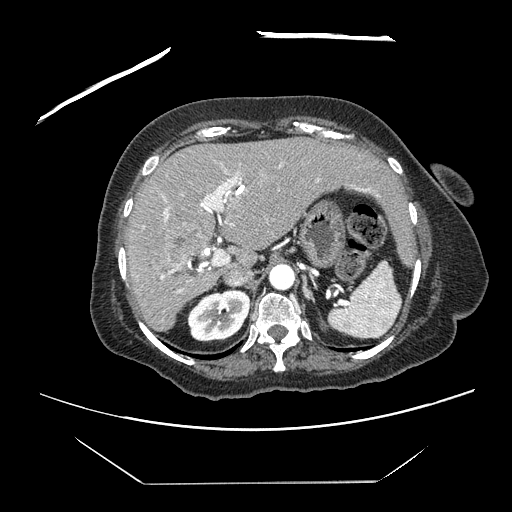 CT. 512x512 px.

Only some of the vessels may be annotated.
Liver tumor at box=[167, 224, 199, 263].
Hepatic vessel at box=[163, 196, 165, 200]; box=[212, 249, 228, 265]; box=[200, 176, 241, 212]; box=[317, 178, 318, 180]; box=[169, 270, 175, 272]; box=[161, 276, 163, 277]; box=[164, 209, 168, 218].